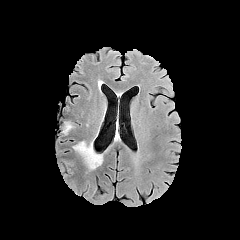
FLAIR MR.
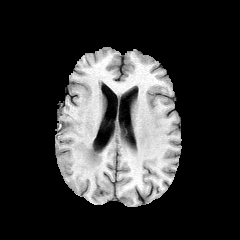
T1-weighted MR image.
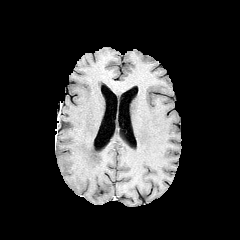
Post-contrast T1-weighted MRI of the same slice.
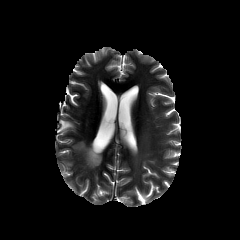
Same slice, T2-weighted MRI.
240x240 px. Brain.
edema:
  - box(72, 141, 101, 168)